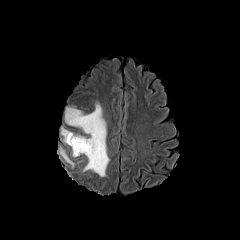
FLAIR MRI.
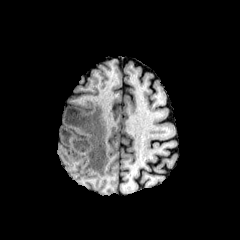
T1-weighted magnetic resonance of the same slice.
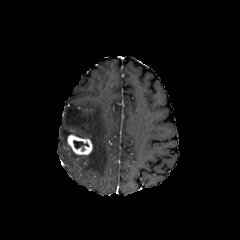
Post-contrast T1-weighted magnetic resonance.
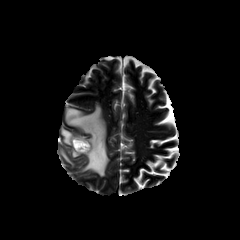
T2-weighted MRI of the same slice.
The enhancing tumor is at box(67, 133, 93, 156). The non-enhancing tumor core is located at box(73, 140, 89, 148). 3 edema regions are bounded by box(57, 149, 72, 165); box(61, 126, 71, 143); box(64, 101, 109, 177).